Medial temporal lobe. MRI slice. Slice index 19. Field of view 35x48 mm.

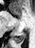

{
  "posterior_hippocampus": [
    "rect(13, 31, 26, 42)"
  ]
}